FLAIR MR image.
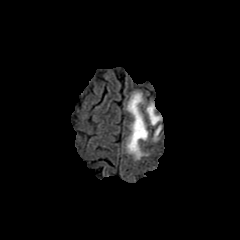
T1-weighted MR.
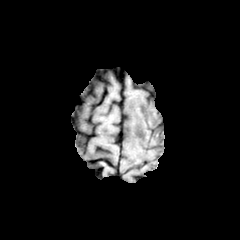
Post-contrast T1-weighted MR.
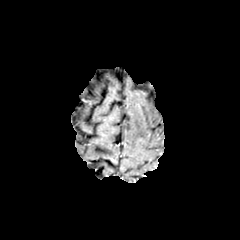
T2-weighted MR.
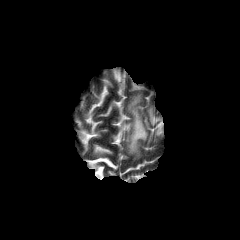
Segmented structures:
• edema: 125, 92, 162, 158